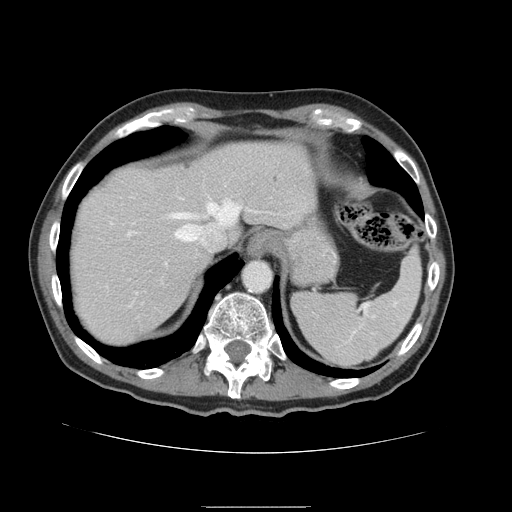 Computed tomography
Segmented structures:
- spleen: box(291, 252, 421, 365)